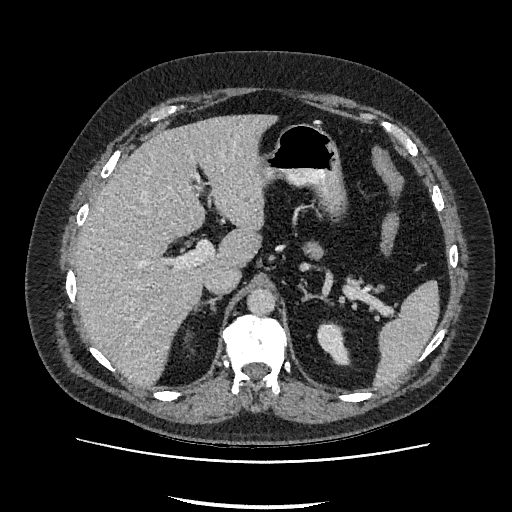 CT slice

<segmentation>
  <kidney>[318, 325, 346, 362]</kidney>
  <liver>[76, 115, 275, 384]</liver>
</segmentation>